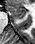

35x44 px | MR | Hippocampus

{
  "anterior_hippocampus": [
    "x1=7, y1=6, x2=25, y2=18"
  ]
}